Slice 48 of 89 | CT image 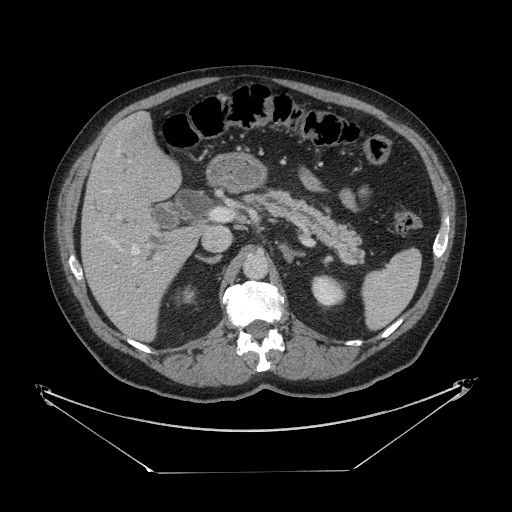
pancreas: (259, 192, 363, 263)